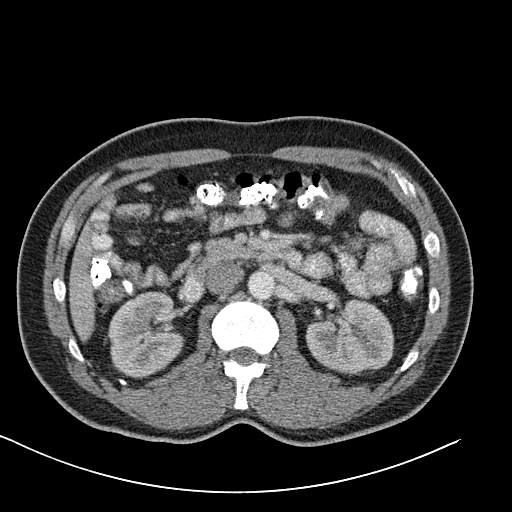
Computed tomography

Segmented structures:
* colon tumor: [x1=323, y1=195, x2=348, y2=226]